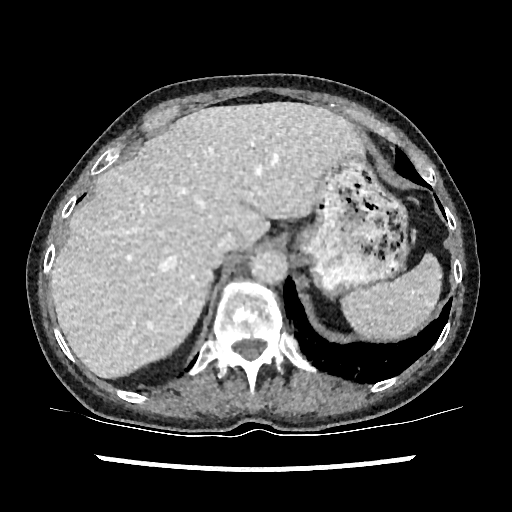

512x512 px; CT slice
Liver — (53, 103, 362, 375).